CT image, Field of view 500x500 mm, Slice index 130

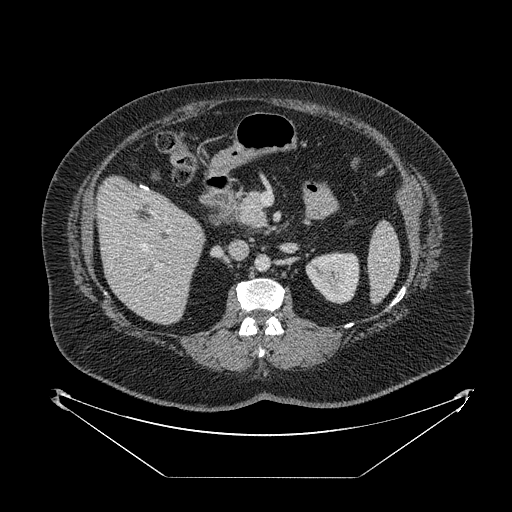

- pancreas: box=[238, 190, 268, 229]